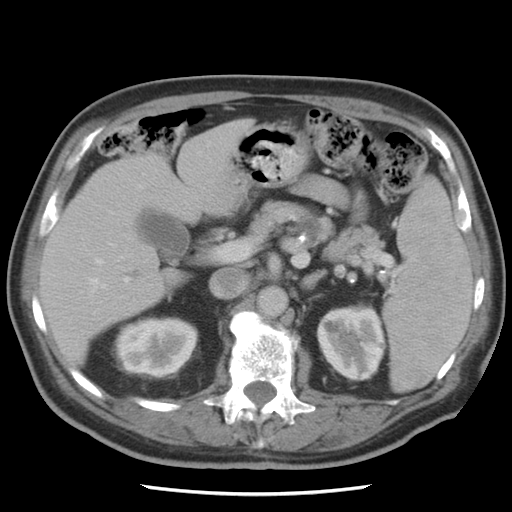

CT slice | Image size 512x512
pancreas: region(251, 200, 335, 250) | pancreatic tumor: region(300, 217, 319, 241)